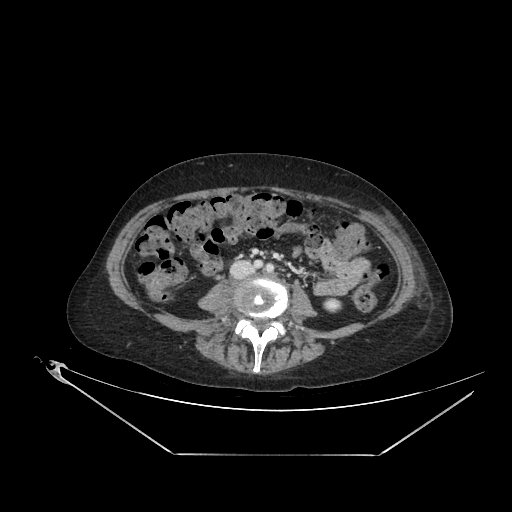
CT image | Abdomen
{
  "kidney": [
    "box(327, 302, 337, 307)"
  ]
}